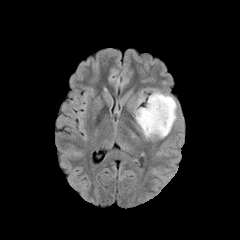
FLAIR MR image.
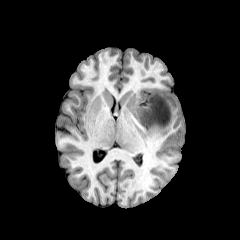
T1-weighted MR.
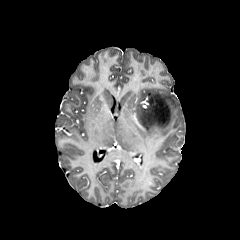
Post-contrast T1-weighted magnetic resonance.
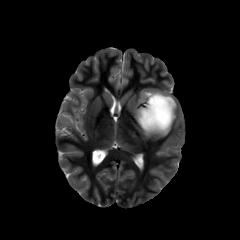
T2-weighted MRI.
Brain
{"non-enhancing_tumor_core": ["[140, 93, 169, 128]"], "edema": ["[134, 88, 177, 138]"]}